Slice 88/155
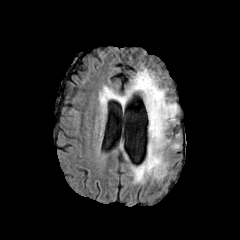
FLAIR MR.
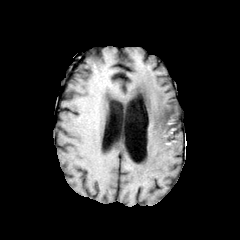
T1-weighted MRI.
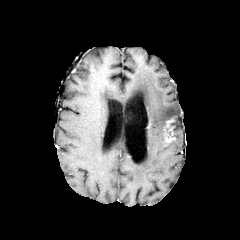
Post-contrast T1-weighted MRI of the same slice.
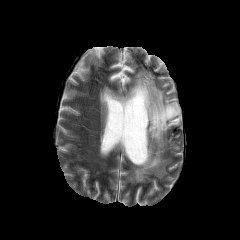
T2-weighted MRI.
{"edema": ["box=[99, 69, 179, 182]"], "non-enhancing_tumor_core": ["box=[136, 90, 146, 104]"]}